Abdomen. CT scan slice. Slice 650/733.

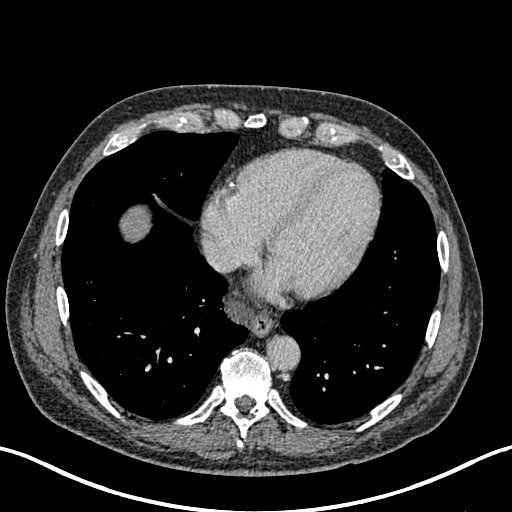 <segmentation>
  <liver>box=[122, 209, 148, 239]</liver>
</segmentation>